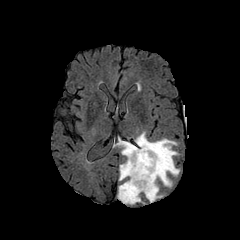
FLAIR magnetic resonance.
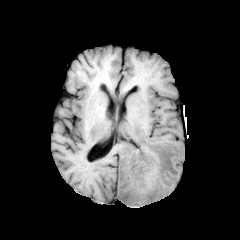
T1-weighted MRI of the same slice.
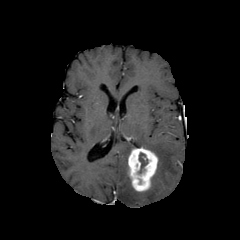
Same slice, post-contrast T1-weighted MRI.
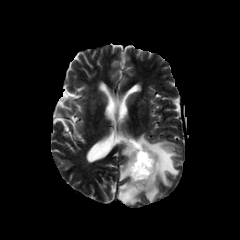
T2-weighted MR of the same slice.
240x240
enhancing tumor: (left=127, top=146, right=158, bottom=192) | edema: (left=113, top=137, right=134, bottom=158), (left=135, top=132, right=179, bottom=202), (left=117, top=160, right=144, bottom=204)